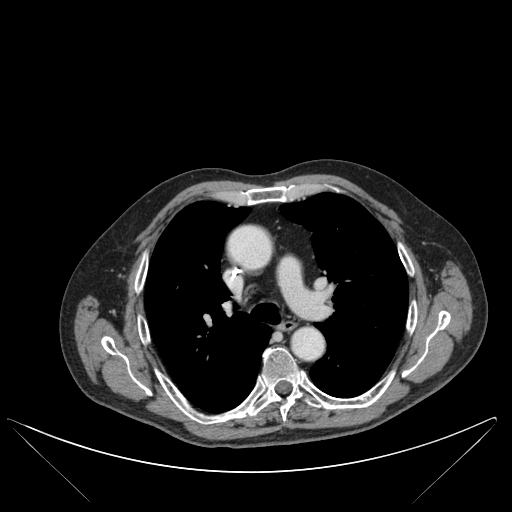 CT scan slice
{"lung": ["<bbox>280, 192, 408, 397</bbox>", "<bbox>145, 201, 280, 412</bbox>"], "bone": ["<bbox>240, 186, 290, 204</bbox>", "<bbox>101, 336, 151, 395</bbox>", "<bbox>135, 254, 147, 292</bbox>", "<bbox>402, 311, 450, 376</bbox>", "<bbox>398, 243, 413, 274</bbox>", "<bbox>155, 347, 394, 423</bbox>", "<bbox>407, 301, 417, 332</bbox>", "<bbox>138, 316, 149, 342</bbox>"]}